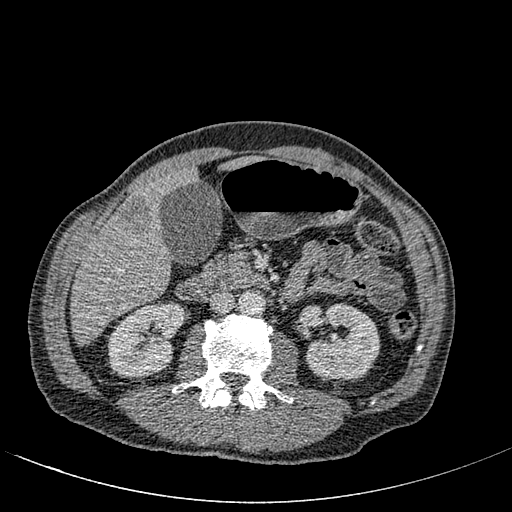 CT

Liver — 71:167:197:344, 221:156:262:169.
Focal liver lesion — 115:196:155:234.
Kidney — 299:304:379:379, 108:303:184:377.